Head, Slice index 117
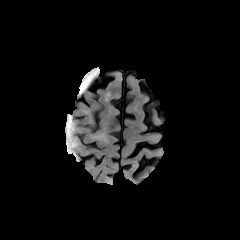
FLAIR MR image.
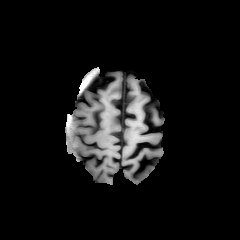
T1-weighted MRI.
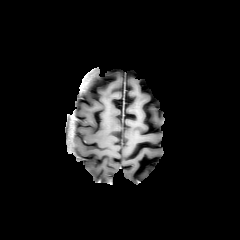
Post-contrast T1-weighted MRI.
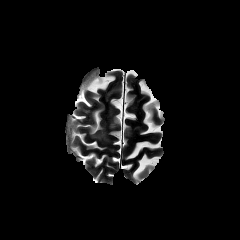
T2-weighted MR image.
edema:
  - bbox(70, 138, 78, 147)